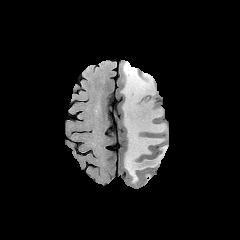
FLAIR MR.
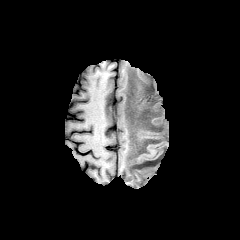
Same slice, T1-weighted magnetic resonance.
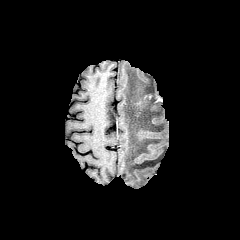
Post-contrast T1-weighted MRI.
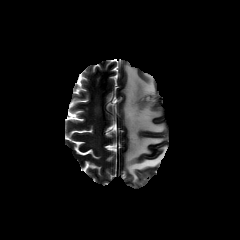
T2-weighted MRI.
Brain. 240x240.
edema:
  - 122:62:166:183